Image size 240x240.
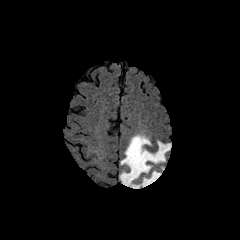
FLAIR MR.
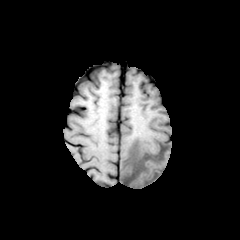
T1-weighted MR image.
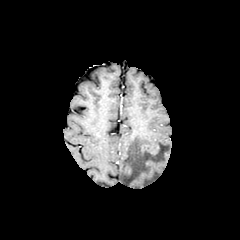
Post-contrast T1-weighted MR of the same slice.
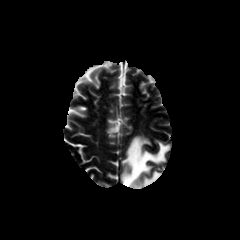
T2-weighted MRI of the same slice.
edema:
  - rect(120, 135, 171, 188)